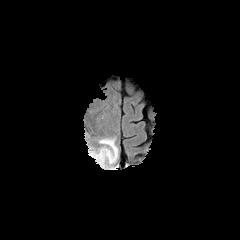
FLAIR MR.
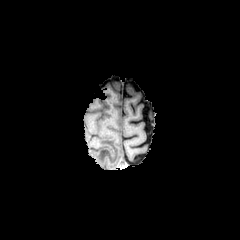
T1-weighted MRI.
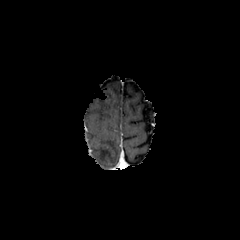
Post-contrast T1-weighted magnetic resonance of the same slice.
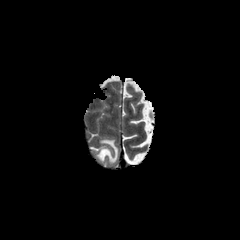
T2-weighted magnetic resonance.
240x240 px.
edema: region(99, 140, 117, 162)